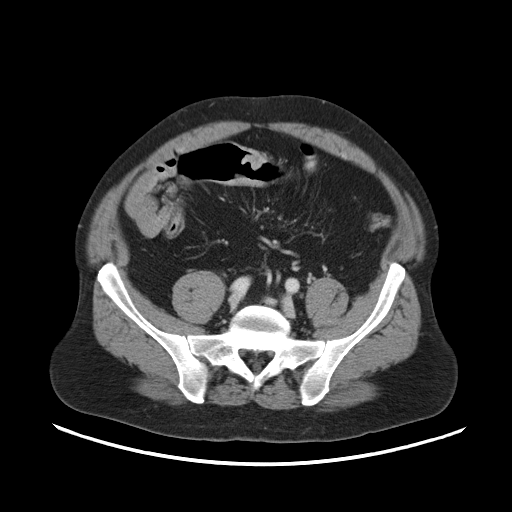
CT image; 512x512

colon_tumor:
  - (x1=234, y1=143, x2=266, y2=169)
  - (x1=210, y1=178, x2=263, y2=186)